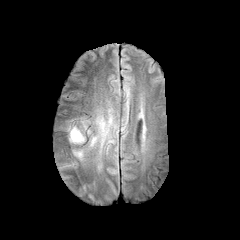
FLAIR MRI.
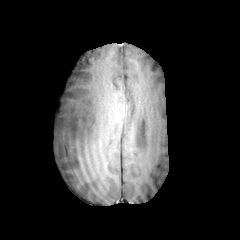
T1-weighted MR image.
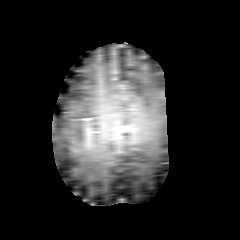
Same slice, post-contrast T1-weighted magnetic resonance.
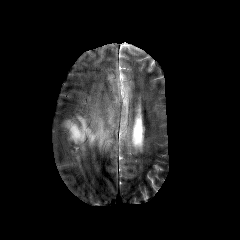
Same slice, T2-weighted MR image.
edema: [x1=70, y1=119, x2=92, y2=141]